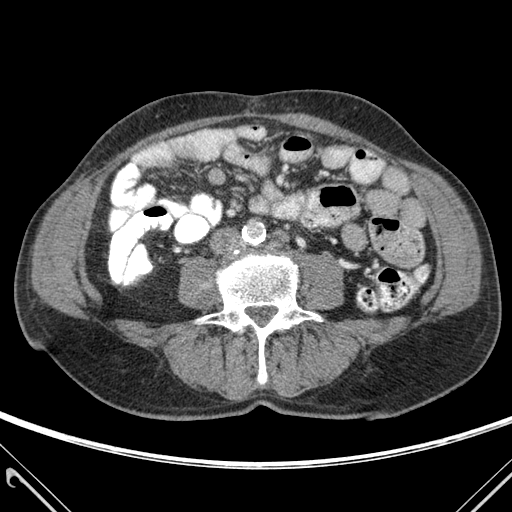 CT
Bone = x1=200 y1=250 x2=321 y2=383.